Slice 34 of 151 | CT scan slice | Image width 421 mm
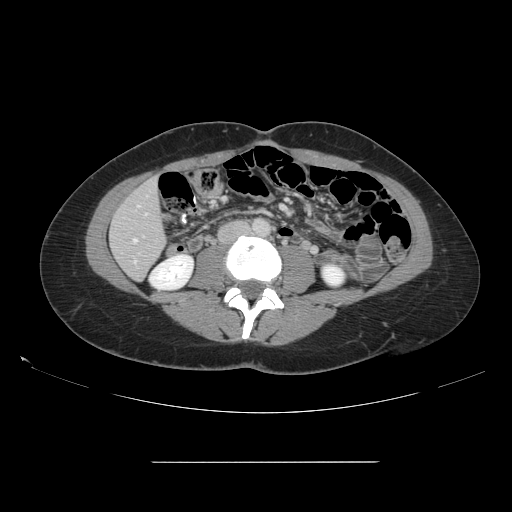

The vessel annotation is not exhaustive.
Hepatic vessel: [x1=133, y1=239, x2=136, y2=242], [x1=134, y1=260, x2=136, y2=263], [x1=145, y1=213, x2=147, y2=214].